Field of view 335 mm wide, 1.00 mm slice spacing. 512x512 px. CT scan slice. Thorax.

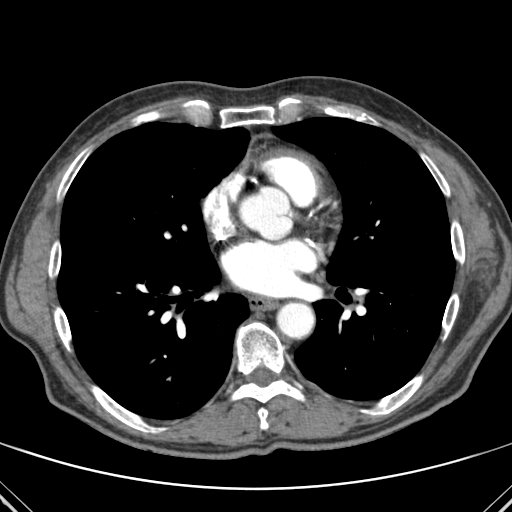

2 lung regions are bounded by bbox(57, 122, 249, 419); bbox(272, 117, 454, 400). The largest 15 bone regions (of 16) appear at bbox(184, 100, 209, 108); bbox(361, 375, 422, 415); bbox(442, 294, 458, 338); bbox(236, 322, 285, 374); bbox(421, 154, 449, 196); bbox(258, 408, 268, 429); bbox(48, 241, 60, 276); bbox(220, 106, 274, 127); bbox(57, 150, 88, 198); bbox(91, 386, 164, 432); bbox(133, 112, 157, 124); bbox(54, 307, 71, 350); bbox(231, 379, 304, 402); bbox(451, 221, 464, 263); bbox(325, 107, 372, 121).